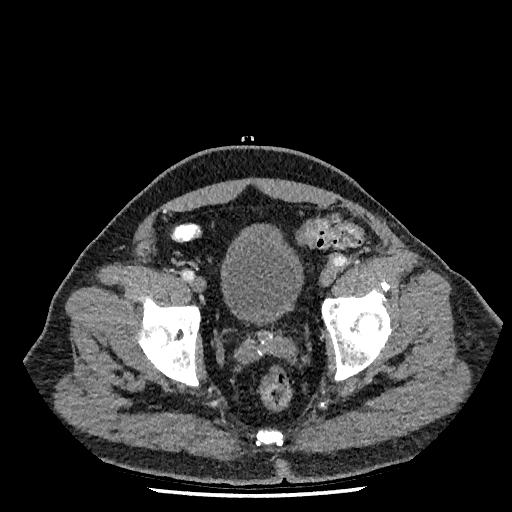 512x512 | Computed tomography | Pelvis
Urinary bladder: [x1=220, y1=223, x2=304, y2=324].